256x256; Slice index 13; Pelvis
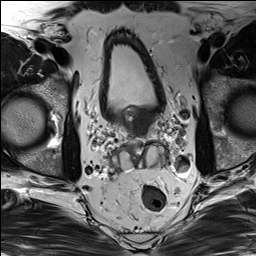
T2-weighted magnetic resonance.
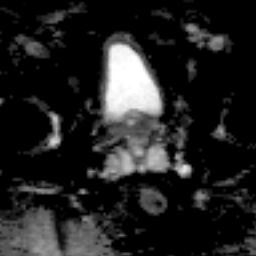
ADC MRI of the same slice.
The prostate transition zone is bounded by (left=126, top=108, right=149, bottom=131).